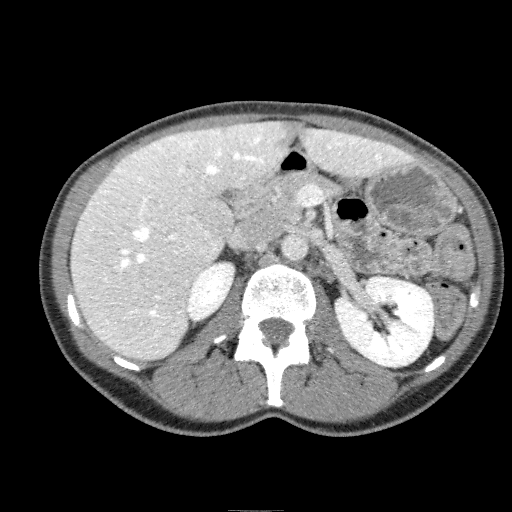

Computed tomography, Abdomen

Focal liver lesion: <box>194,199,232,240</box>, <box>274,121,306,151</box>.
Liver: <box>297,121,410,177</box>, <box>71,120,285,358</box>.
Kidney: <box>187,264,233,319</box>, <box>336,277,433,366</box>.